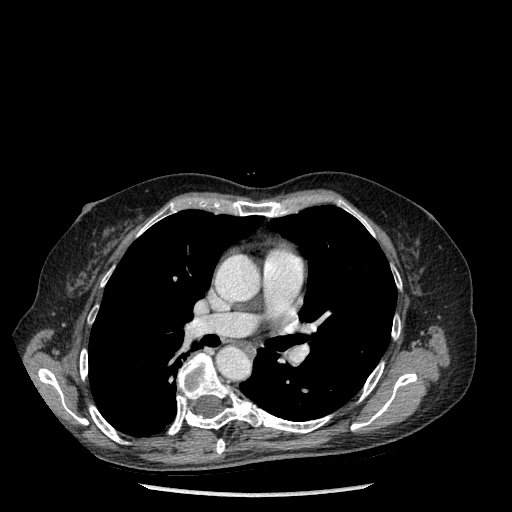
Chest | CT scan slice
14 bone regions are bounded by 137,202,176,236; 89,405,127,443; 80,349,87,380; 231,200,284,216; 351,372,416,430; 391,315,400,339; 38,368,88,424; 359,362,383,401; 393,267,401,288; 88,305,97,323; 101,269,111,286; 168,353,331,434; 338,199,374,236; 216,439,224,453. 2 lung regions are bounded by 240,205,396,421; 88,209,263,436.